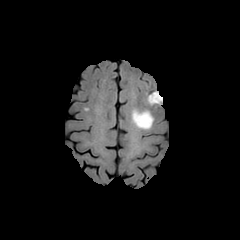
FLAIR magnetic resonance.
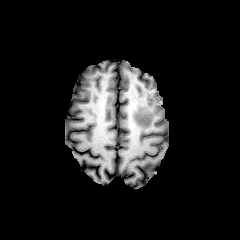
Same slice, T1-weighted MR.
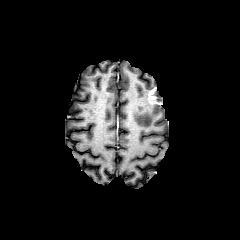
Post-contrast T1-weighted MR of the same slice.
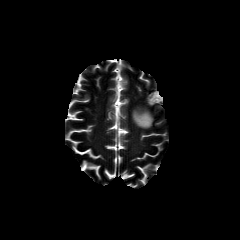
T2-weighted magnetic resonance.
Brain | 240x240
{
  "non-enhancing_tumor_core": [
    "<bbox>153, 90, 162, 102</bbox>"
  ],
  "enhancing_tumor": [
    "<bbox>148, 87, 162, 104</bbox>"
  ],
  "edema": [
    "<bbox>132, 96, 155, 129</bbox>"
  ]
}